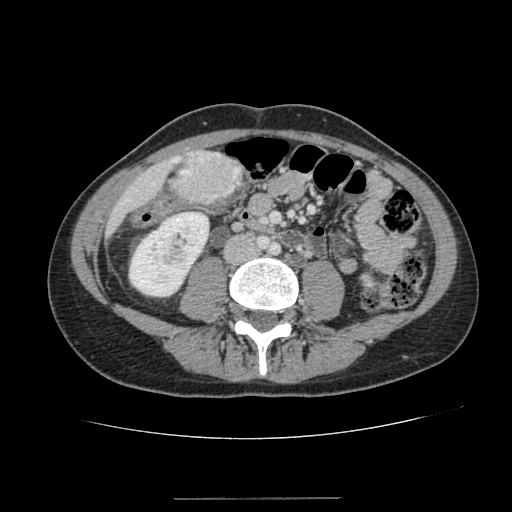
Image size 512x512 | CT slice

Segmented structures:
* liver: <bbox>105, 151, 190, 238</bbox>
* kidney: <bbox>130, 212, 208, 295</bbox>
* hepatic lesion: <bbox>174, 150, 241, 203</bbox>